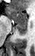
MR. Image size 35x56. Medial temporal lobe. The posterior hippocampus is bounded by box(15, 23, 27, 34). The anterior hippocampus appears at box(6, 8, 27, 22).